Image width 700 mm; Slice 519 of 536; CT
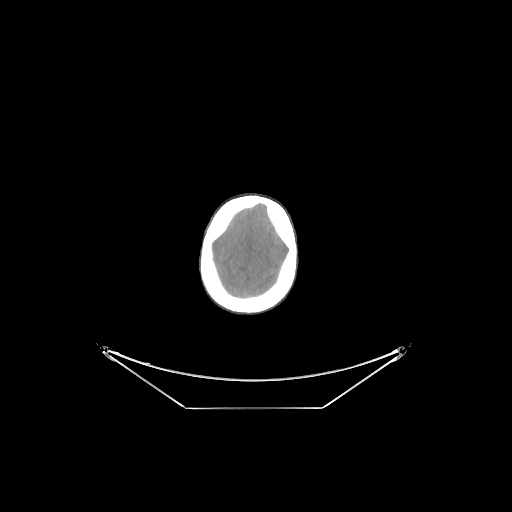
Bone — <bbox>201, 196, 296, 312</bbox>.
Brain — <bbox>212, 204, 288, 297</bbox>.